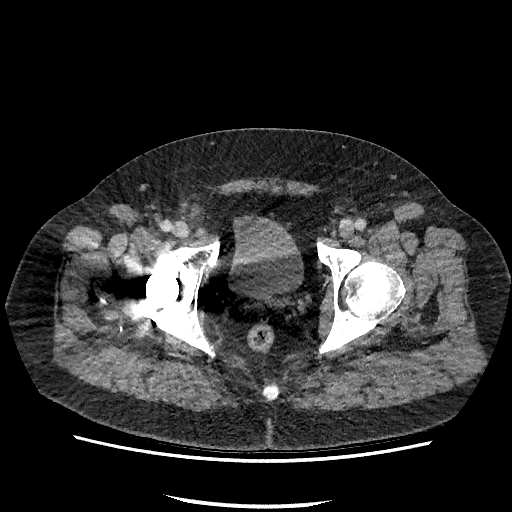
CT slice.

The urinary bladder lies within left=229, top=214, right=303, bottom=303.